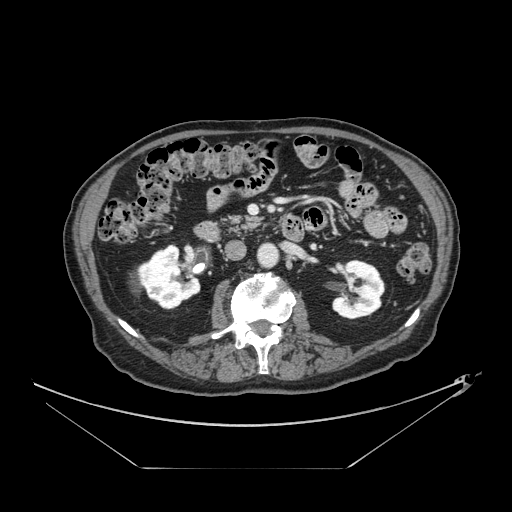
CT; Image size 512x512

{
  "pancreas": [
    "229 216 260 231"
  ]
}